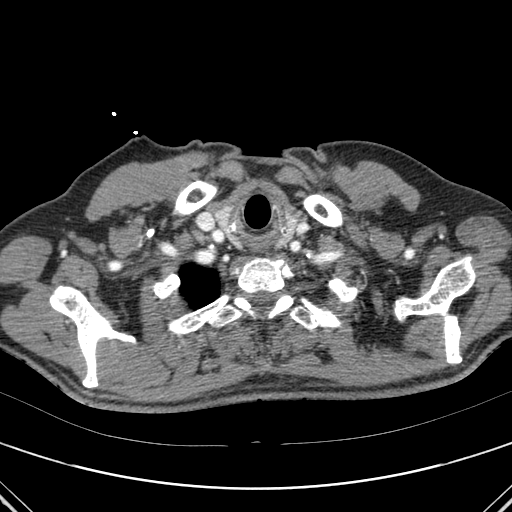

CT slice; Chest; Image size 512x512
The lung is bounded by x1=179 y1=263 x2=219 y2=308. 10 bone regions appear at x1=153 y1=273 x2=179 y2=298, x1=405 y1=249 x2=413 y2=257, x1=169 y1=295 x2=257 y2=334, x1=394 y1=256 x2=475 y2=363, x1=328 y1=278 x2=357 y2=302, x1=49 y1=286 x2=135 y2=387, x1=303 y1=194 x2=342 y2=226, x1=268 y1=295 x2=341 y2=329, x1=174 y1=180 x2=216 y2=214, x1=232 y1=258 x2=293 y2=292.